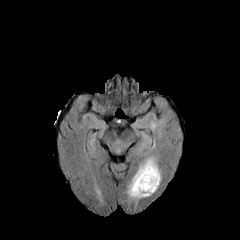
FLAIR MR.
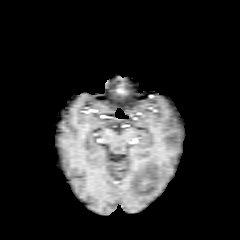
Same slice, T1-weighted MRI.
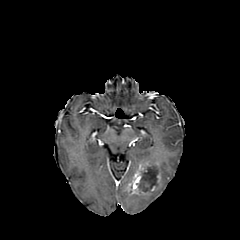
Same slice, post-contrast T1-weighted MR.
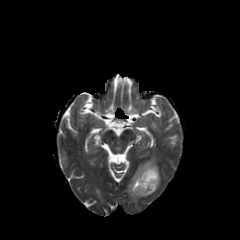
Same slice, T2-weighted MRI.
The non-enhancing tumor core is bounded by x1=138 y1=167 x2=157 y2=193. The enhancing tumor is bounded by x1=132 y1=169 x2=146 y2=190. 2 edema regions are located at x1=126 y1=156 x2=161 y2=200, x1=141 y1=132 x2=151 y2=144.